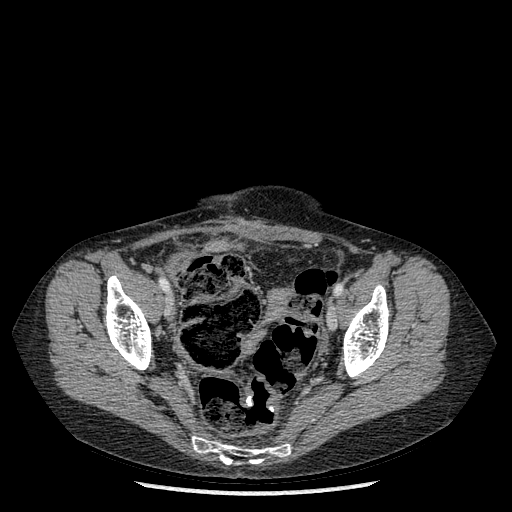
CT image
Bone: (x1=105, y1=275, x2=151, y2=369), (x1=192, y1=436, x2=290, y2=464), (x1=343, y1=284, x2=389, y2=378).